Image size 512x512, CT, Abdomen, Field of view 400x400 mm
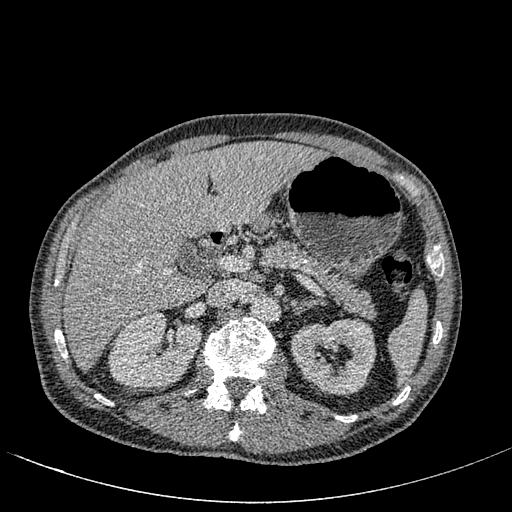

2 kidney regions appear at <bbox>108, 313, 201, 387</bbox>, <bbox>291, 319, 375, 394</bbox>. The liver is at <bbox>64, 142, 324, 371</bbox>.